Slice index 89. Image size 240x240. Brain.
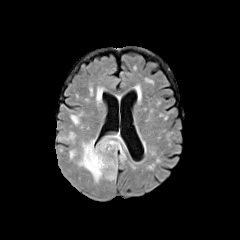
FLAIR MR image.
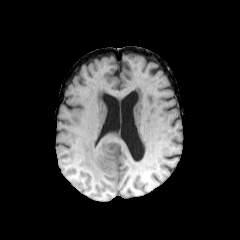
T1-weighted MRI.
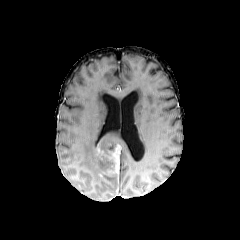
Same slice, post-contrast T1-weighted MRI.
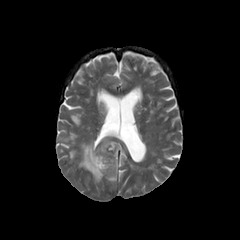
Same slice, T2-weighted MRI.
The non-enhancing tumor core is at <bbox>96, 142, 120, 171</bbox>. The enhancing tumor appears at <bbox>105, 144, 121, 177</bbox>. 5 edema regions appear at <bbox>120, 149, 126, 162</bbox>, <bbox>58, 132, 76, 142</bbox>, <bbox>77, 129, 127, 182</bbox>, <bbox>69, 149, 76, 159</bbox>, <bbox>105, 174, 116, 180</bbox>.